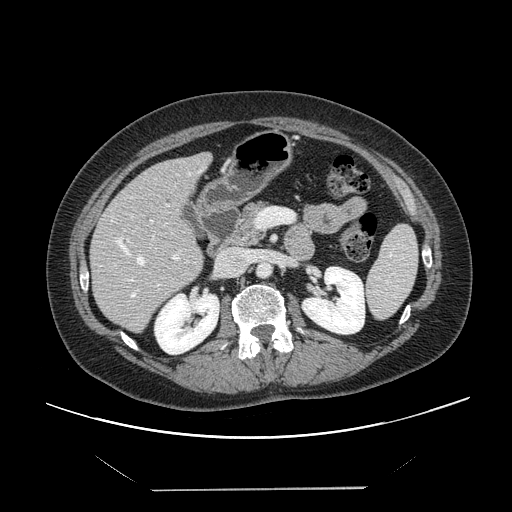
CT slice

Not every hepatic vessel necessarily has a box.
<segmentation>
  <hepatic_vessel>(x1=114, y1=237, x2=131, y2=256), (x1=152, y1=234, x2=154, y2=241), (x1=124, y1=230, x2=125, y2=231), (x1=150, y1=220, x2=152, y2=222), (x1=130, y1=289, x2=138, y2=298), (x1=111, y1=217, x2=113, y2=220), (x1=156, y1=283, x2=160, y2=286), (x1=166, y1=205, x2=168, y2=206), (x1=135, y1=255, x2=145, y2=265), (x1=172, y1=251, x2=180, y2=260), (x1=216, y1=249, x2=244, y2=275), (x1=186, y1=261, x2=188, y2=262), (x1=131, y1=215, x2=132, y2=218), (x1=125, y1=277, x2=133, y2=281)</hepatic_vessel>
</segmentation>